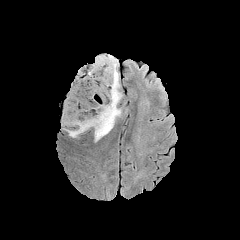
FLAIR magnetic resonance.
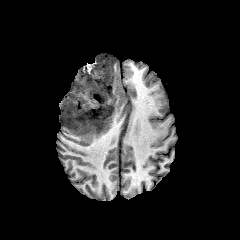
T1-weighted magnetic resonance.
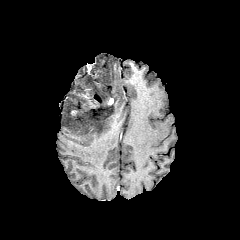
Post-contrast T1-weighted magnetic resonance.
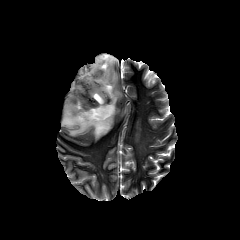
T2-weighted MRI of the same slice.
Head. 240x240 px.
2 non-enhancing tumor core regions are bounded by [x1=99, y1=56, x2=111, y2=67], [x1=86, y1=103, x2=113, y2=121]. The edema is located at [x1=62, y1=54, x2=127, y2=141].